FLAIR MRI.
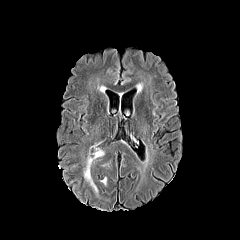
T1-weighted MRI.
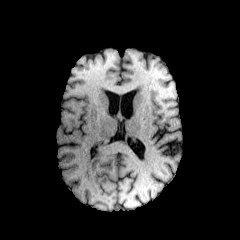
Post-contrast T1-weighted MR image.
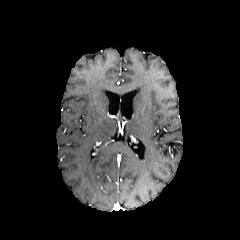
T2-weighted MR.
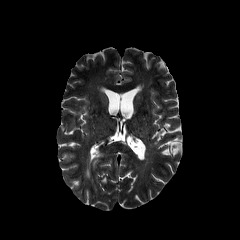
240x240 px
The edema is bounded by [84, 149, 104, 191].